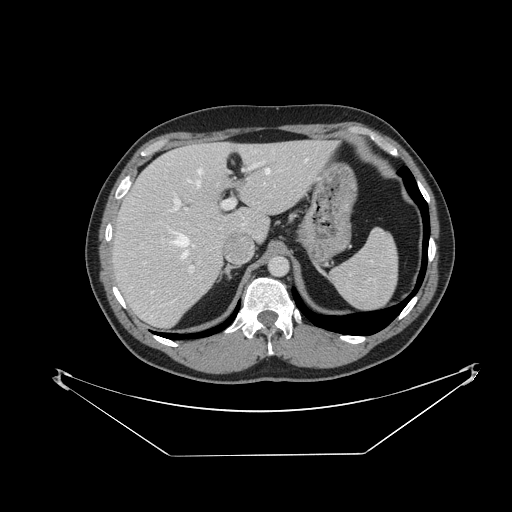

CT slice

Spleen — (x1=331, y1=230, x2=397, y2=311).